512x512 px | CT scan slice | Slice 112 of 134 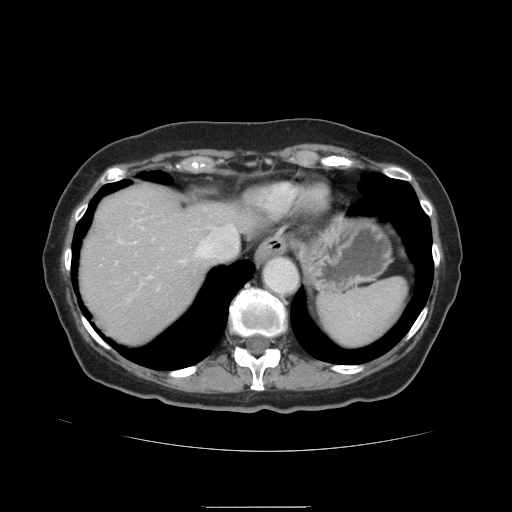 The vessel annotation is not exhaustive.
hepatic_vessel:
  - 229, 226, 234, 231
  - 195, 244, 206, 257
  - 181, 261, 183, 262